Head, Slice 121/155, 240x240
FLAIR magnetic resonance.
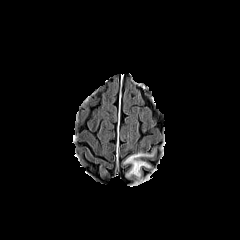
T1-weighted MR image.
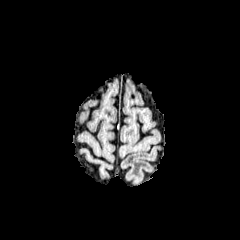
Post-contrast T1-weighted MR image.
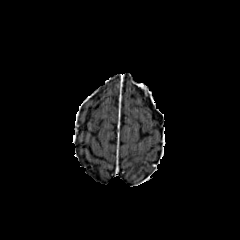
T2-weighted MRI.
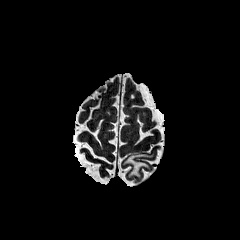
Edema at x1=123, y1=153, x2=152, y2=180.